240x240
FLAIR magnetic resonance.
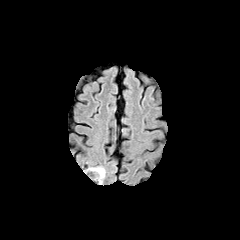
T1-weighted MR image.
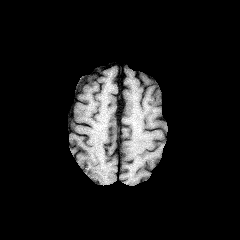
Post-contrast T1-weighted MR.
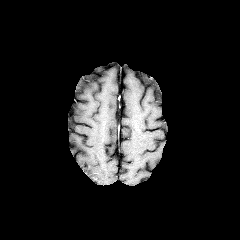
T2-weighted magnetic resonance.
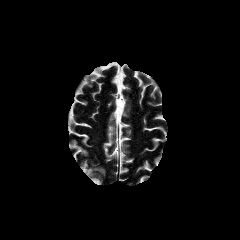
The edema is at (87,166,105,183).